FLAIR MR image.
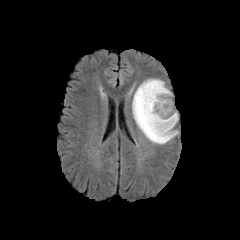
T1-weighted magnetic resonance.
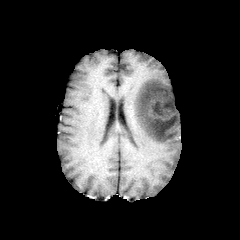
Post-contrast T1-weighted MR.
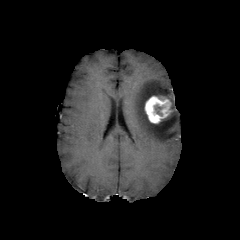
T2-weighted MRI.
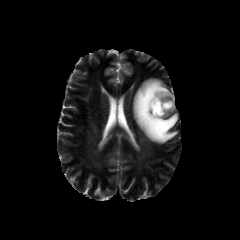
Head; 240x240 px
edema: (x1=132, y1=78, x2=178, y2=144) | enhancing tumor: (x1=144, y1=93, x2=175, y2=123)